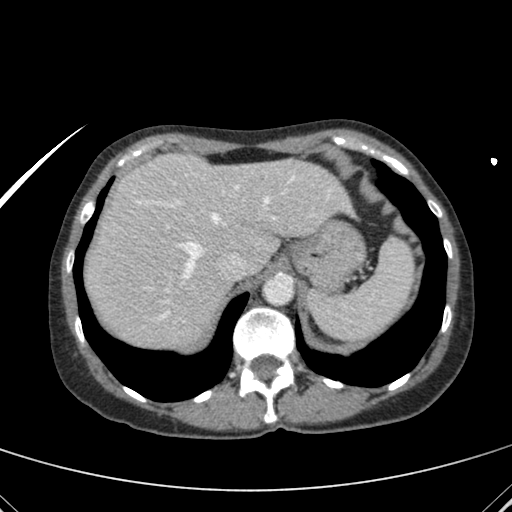 CT
{
  "liver": [
    "box(86, 154, 355, 347)"
  ]
}